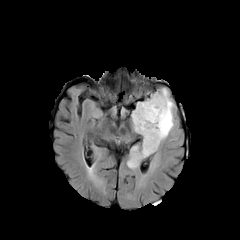
FLAIR MR image.
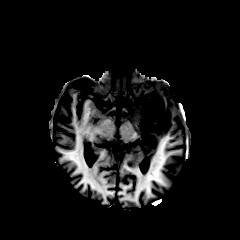
T1-weighted MR of the same slice.
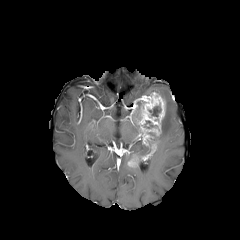
Post-contrast T1-weighted magnetic resonance.
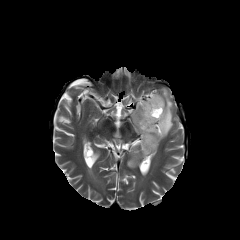
T2-weighted magnetic resonance.
240x240.
<segmentation>
  <enhancing_tumor>bbox=[132, 92, 165, 145]</enhancing_tumor>
  <non-enhancing_tumor_core>bbox=[149, 106, 161, 117]</non-enhancing_tumor_core>
  <edema>bbox=[142, 88, 174, 153]</edema>
</segmentation>